Field of view 34 mm wide, 1.00 mm slice spacing, Image size 34x49, Medial temporal lobe, MR
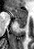 Posterior hippocampus: (16,20,26,28).
Anterior hippocampus: (8,7,26,20).